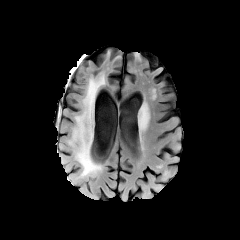
FLAIR MR image.
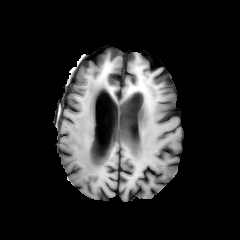
T1-weighted MR of the same slice.
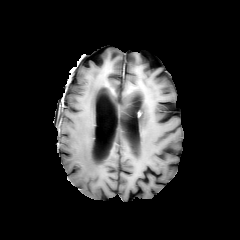
Same slice, post-contrast T1-weighted MRI.
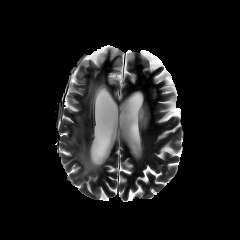
T2-weighted magnetic resonance.
Edema = <bbox>83, 78, 104, 118</bbox>, <bbox>76, 115, 84, 135</bbox>, <bbox>72, 128, 103, 179</bbox>.